Slice 480 of 685, Abdomen, Computed tomography
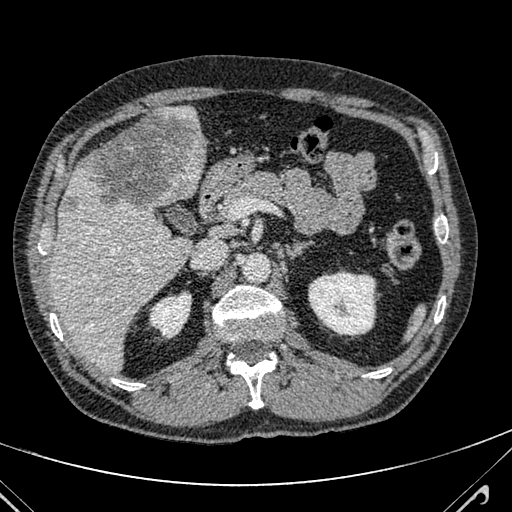

2 liver regions are located at bbox(167, 107, 203, 136); bbox(52, 153, 206, 371). 2 focal liver lesion regions appear at bbox(61, 192, 74, 208); bbox(79, 109, 205, 208).